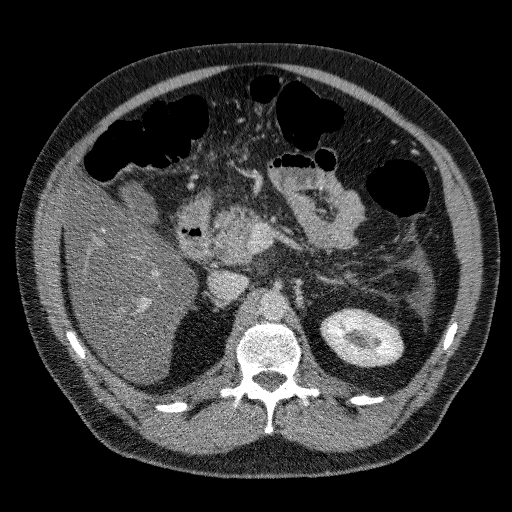

CT scan slice

The liver lies within l=64, t=182, r=195, b=381. The kidney lies within l=323, t=310, r=401, b=365.